Computed tomography

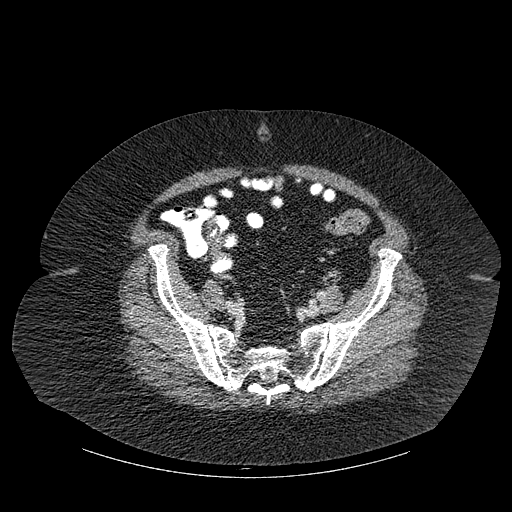

bone:
  - x1=148 y1=244 x2=401 y2=404